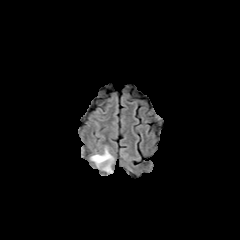
FLAIR MR.
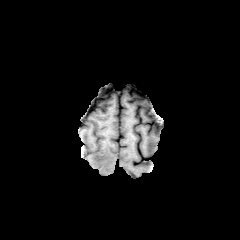
Same slice, T1-weighted MR.
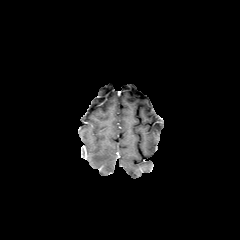
Post-contrast T1-weighted MRI.
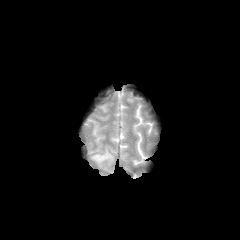
Same slice, T2-weighted MRI.
Head | 240x240 px
Findings:
• edema: [91,147,113,172]